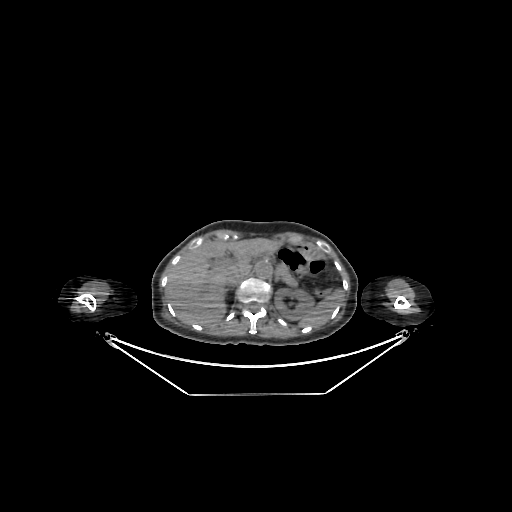

Abdomen | CT scan slice | 512x512 px
liver: (x1=165, y1=239, x2=278, y2=325) | kidney: (x1=274, y1=288, x2=315, y2=320)